Slice 35 of 95 | CT slice | 512x512 px 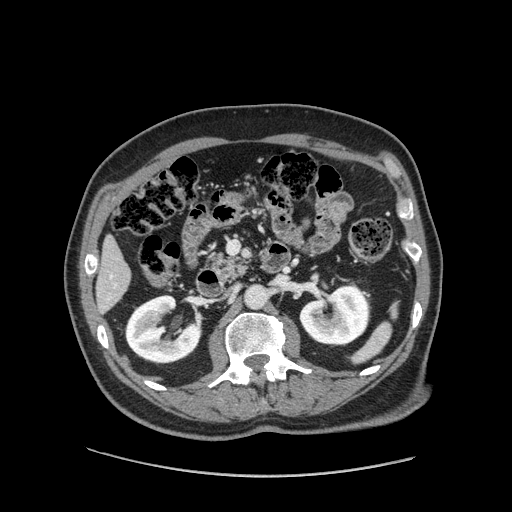
The pancreas lies within 210 255 246 279.